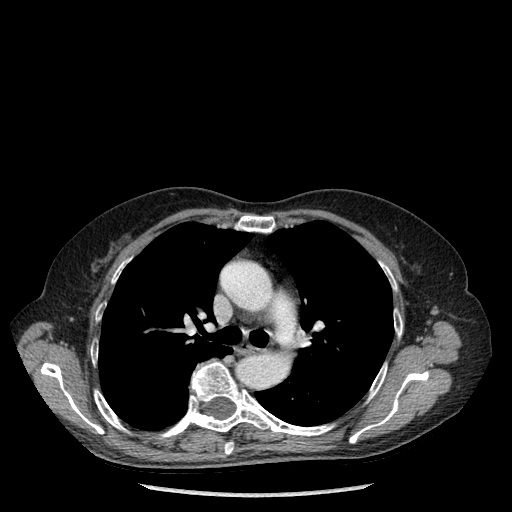

CT. 512x512 px. Thorax.

Annotated regions:
- bone: x1=40 y1=362 x2=104 y2=434, x1=111 y1=261 x2=125 y2=283, x1=95 y1=304 x2=102 y2=320, x1=349 y1=371 x2=429 y2=443, x1=368 y1=363 x2=387 y2=401, x1=394 y1=309 x2=402 y2=336, x1=94 y1=390 x2=127 y2=431, x1=90 y1=343 x2=97 y2=364, x1=159 y1=360 x2=333 y2=438, x1=224 y1=442 x2=233 y2=454, x1=379 y1=261 x2=396 y2=290, x1=235 y1=215 x2=275 y2=232
- lung: x1=256 y1=221 x2=393 y2=426, x1=249 y1=330 x2=268 y2=347, x1=98 y1=222 x2=251 y2=430